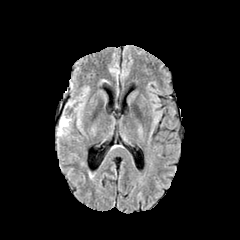
FLAIR MR image.
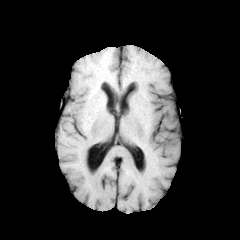
T1-weighted MRI.
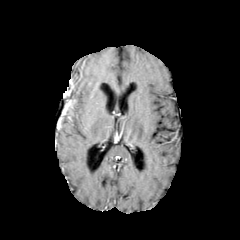
Same slice, post-contrast T1-weighted MRI.
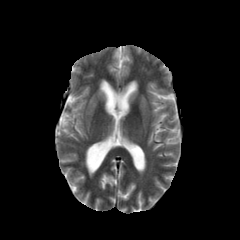
Same slice, T2-weighted MRI.
240x240. Brain.
edema:
  - x1=65 y1=82 x2=73 y2=99
  - x1=56 y1=90 x2=88 y2=142
non-enhancing_tumor_core:
  - x1=58 y1=105 x2=73 y2=132